FLAIR MRI.
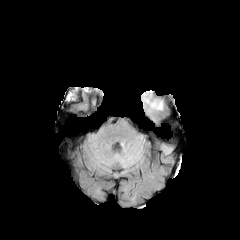
T1-weighted magnetic resonance.
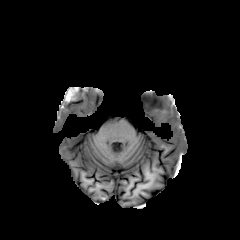
Post-contrast T1-weighted MR image.
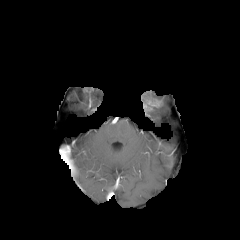
T2-weighted MRI.
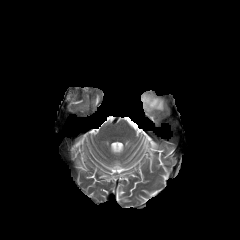
Head | Image size 240x240
enhancing_tumor:
  - [x1=141, y1=96, x2=162, y2=111]